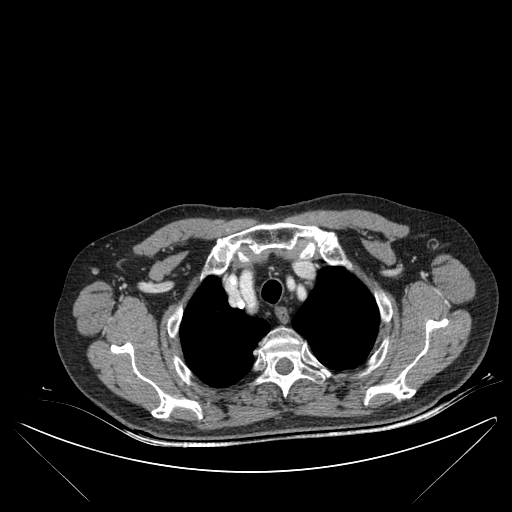 CT scan slice; Thorax
• bone: <box>364,319,448,404</box>, <box>168,308,181,336</box>, <box>111,343,202,418</box>, <box>206,223,341,274</box>, <box>255,333,330,395</box>, <box>174,357,190,382</box>, <box>300,243,314,258</box>, <box>367,340,388,371</box>, <box>377,293,392,321</box>
• lung: <box>180,276,269,387</box>, <box>262,280,281,302</box>, <box>292,267,379,369</box>